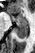 35x53 px, Magnetic resonance
The anterior hippocampus appears at rect(10, 13, 28, 25). The posterior hippocampus is bounded by rect(14, 26, 28, 39).